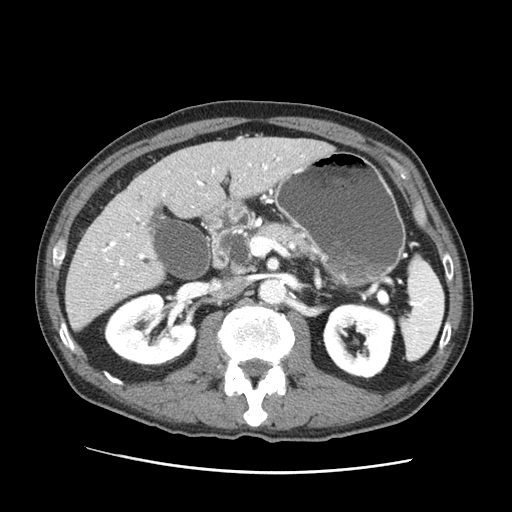
Computed tomography.
• pancreas: <box>254,223,326,262</box>